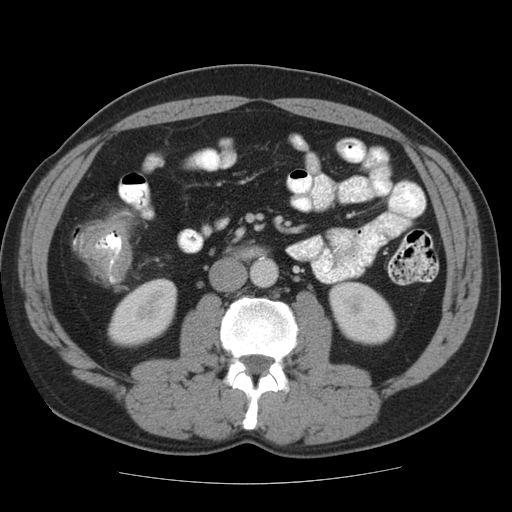 Computed tomography

{
  "colon_tumor": [
    "80, 222, 131, 278"
  ]
}